Slice 55/83. CT. Field of view 473 mm wide, 5.00 mm slice spacing. 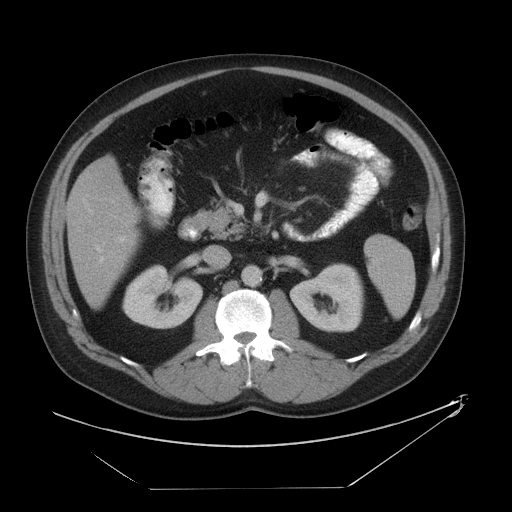
The spleen lies within [364, 234, 415, 318].